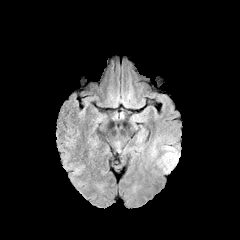
FLAIR MR image.
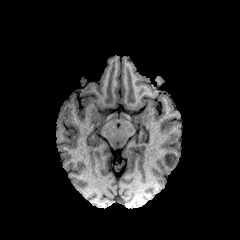
T1-weighted magnetic resonance.
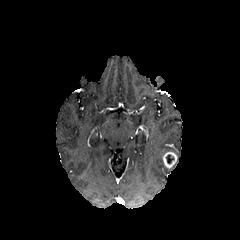
Post-contrast T1-weighted magnetic resonance.
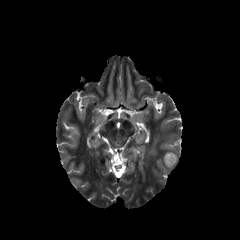
Same slice, T2-weighted MR image.
240x240, Brain
non-enhancing tumor core: <box>165,154,174,164</box> | enhancing tumor: <box>161,152,177,168</box>